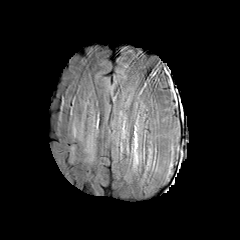
FLAIR magnetic resonance.
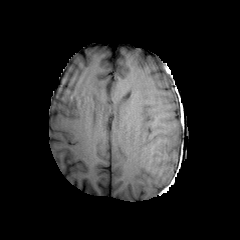
T1-weighted MRI of the same slice.
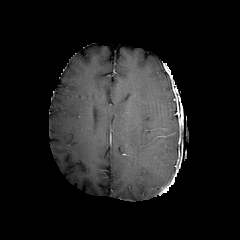
Post-contrast T1-weighted MRI of the same slice.
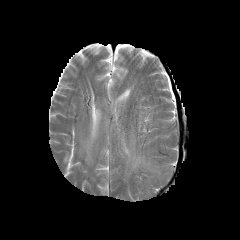
T2-weighted magnetic resonance.
edema:
  - [132,146,138,163]